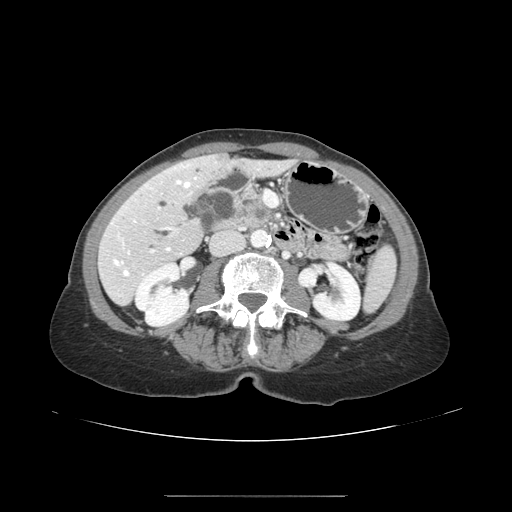

Computed tomography
Annotated regions:
* pancreatic tumor: <bbox>251, 206, 269, 220</bbox>
* pancreas: <bbox>240, 188, 272, 226</bbox>